CT scan slice
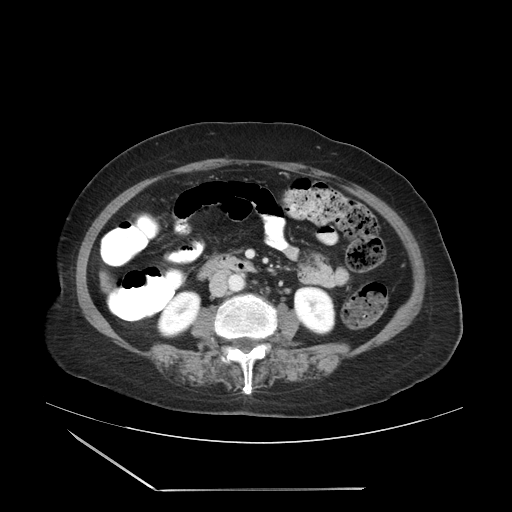
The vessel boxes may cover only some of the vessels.
Annotated regions:
* hepatic vessel: {"x1": 110, "y1": 293, "x2": 114, "y2": 297}